FLAIR MR image.
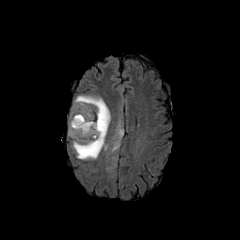
T1-weighted MRI.
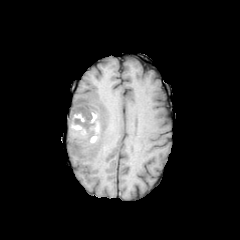
Post-contrast T1-weighted MRI.
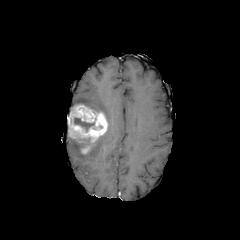
T2-weighted MRI.
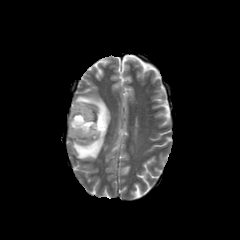
Brain
Segmented structures:
* enhancing tumor: <bbox>68, 103, 108, 154</bbox>
* edema: <bbox>74, 95, 110, 123</bbox>, <bbox>71, 129, 107, 160</bbox>
* non-enhancing tumor core: <bbox>74, 105, 97, 130</bbox>